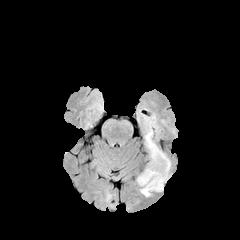
FLAIR MR image.
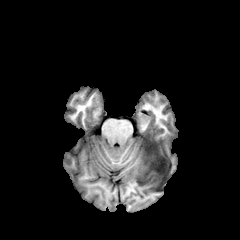
Same slice, T1-weighted MR image.
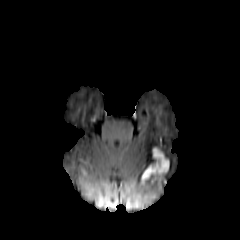
Post-contrast T1-weighted MR image.
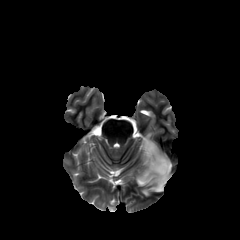
T2-weighted MRI.
Head
The non-enhancing tumor core is bounded by [150, 173, 166, 180]. The enhancing tumor appears at [140, 148, 169, 183]. 2 edema regions are located at [136, 159, 171, 196], [143, 127, 159, 168].